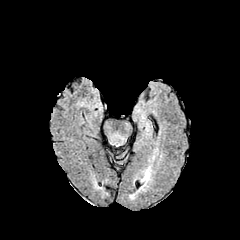
FLAIR magnetic resonance.
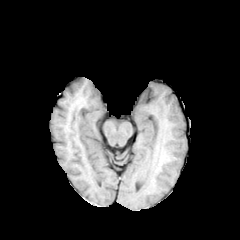
Same slice, T1-weighted MR image.
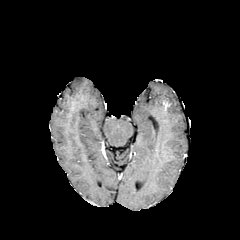
Post-contrast T1-weighted MRI of the same slice.
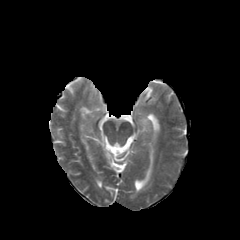
T2-weighted magnetic resonance of the same slice.
Brain
The edema appears at (138, 169, 150, 190).